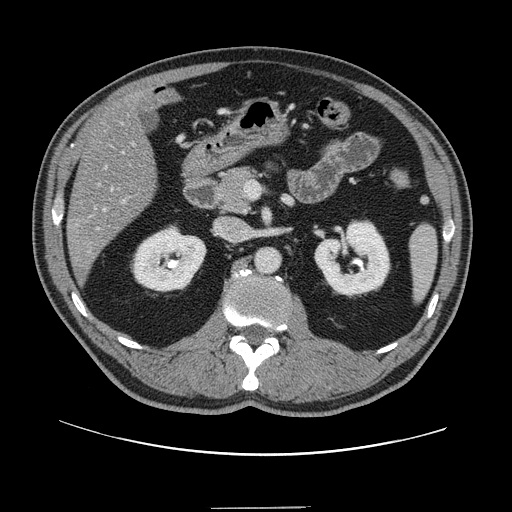

CT image; Liver; 512x512 px
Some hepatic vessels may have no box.
Liver tumor = x1=70, y1=211, x2=103, y2=237.
Hepatic vessel = x1=122, y1=199, x2=126, y2=203; x1=104, y1=208, x2=105, y2=210; x1=105, y1=166, x2=107, y2=168; x1=98, y1=184, x2=100, y2=186; x1=132, y1=143, x2=134, y2=144; x1=122, y1=151, x2=123, y2=153.